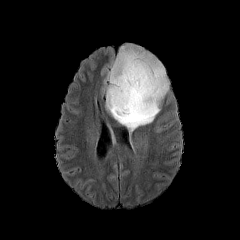
FLAIR MR.
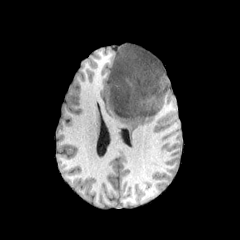
Same slice, T1-weighted MR image.
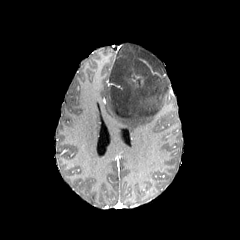
Post-contrast T1-weighted MR image.
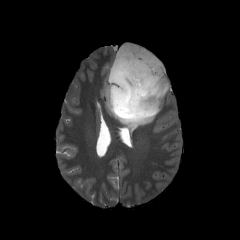
T2-weighted MRI.
240x240, Brain
Enhancing tumor: bounding box (130, 73, 146, 87).
Edema: bounding box (102, 45, 169, 136), (154, 67, 166, 74).